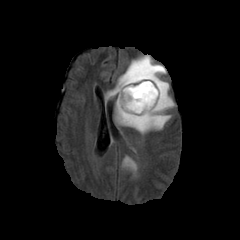
FLAIR MR.
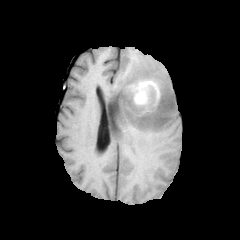
T1-weighted magnetic resonance of the same slice.
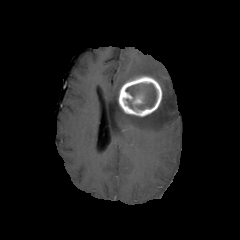
Same slice, post-contrast T1-weighted magnetic resonance.
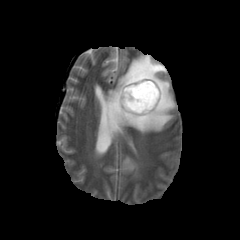
T2-weighted MR of the same slice.
Brain, Image size 240x240
{"enhancing_tumor": ["rect(118, 75, 162, 116)"], "edema": ["rect(108, 55, 174, 132)", "rect(123, 158, 135, 166)"], "non-enhancing_tumor_core": ["rect(126, 83, 156, 108)", "rect(114, 97, 121, 115)"]}